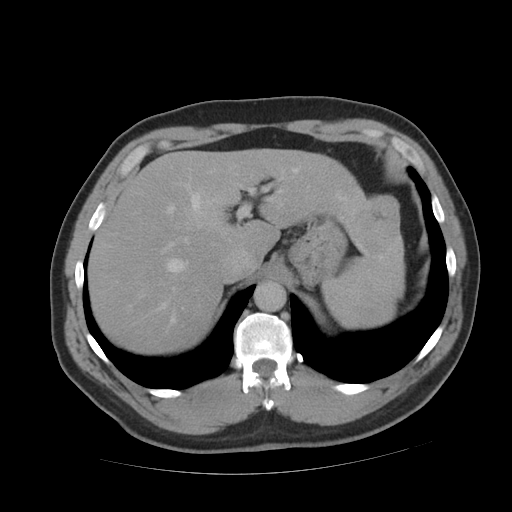

CT slice
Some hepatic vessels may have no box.
{"liver_tumor": ["<box>352,199,399,252</box>"], "hepatic_vessel": ["<box>167,258,188,273</box>", "<box>278,190,283,193</box>", "<box>339,197,345,198</box>", "<box>161,243,174,252</box>", "<box>161,304,165,307</box>", "<box>292,166,299,175</box>", "<box>191,193,202,213</box>", "<box>171,315,174,321</box>", "<box>300,176,301,178</box>", "<box>168,205,174,212</box>"]}